Liver; CT

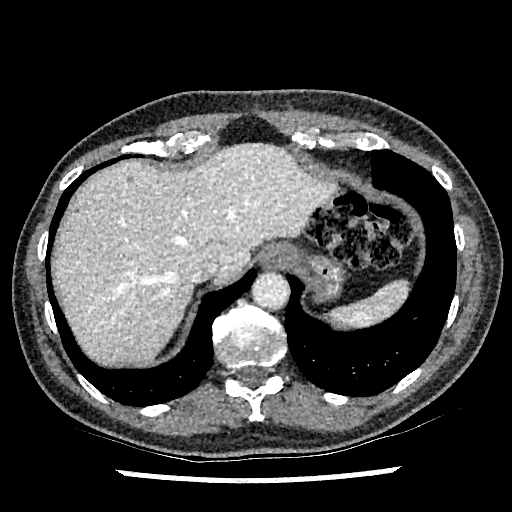
The liver is bounded by x1=53, y1=143, x2=336, y2=364.